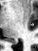

38x51; MR image
Posterior hippocampus — (x1=13, y1=43, x2=16, y2=43).